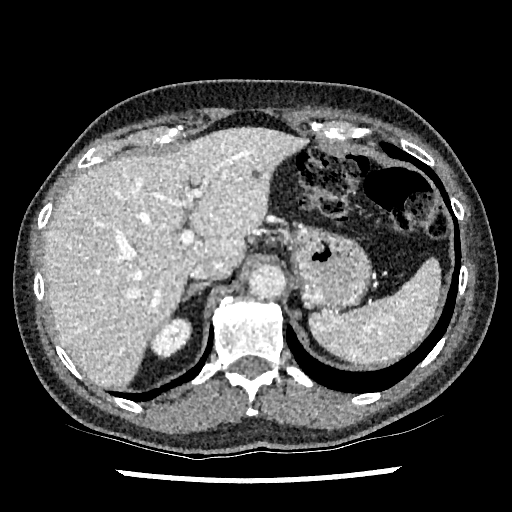 CT slice.

The liver is bounded by x1=44 y1=127 x2=307 y2=386. The kidney is located at x1=153 y1=320 x2=188 y2=355. The liver lesion lies within x1=254 y1=169 x2=260 y2=177.